320x320 px, MRI slice 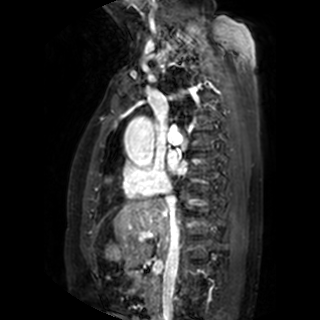 The left atrium is located at 168,152,186,173.